Image width 240 mm, 240x240, Head, Slice 87/155
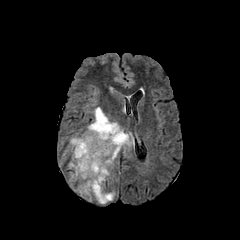
FLAIR MRI.
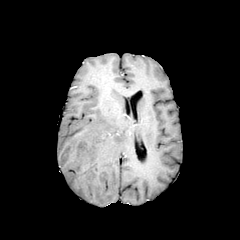
Same slice, T1-weighted MR.
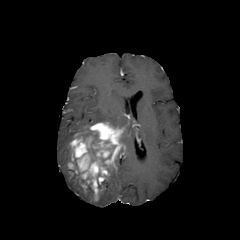
Same slice, post-contrast T1-weighted MRI.
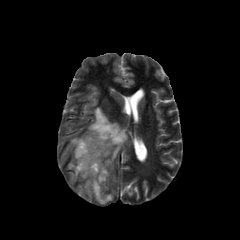
Same slice, T2-weighted magnetic resonance.
Segmented structures:
• non-enhancing tumor core: region(69, 155, 83, 176); region(83, 130, 99, 144)
• edema: region(121, 132, 134, 152); region(76, 183, 94, 201); region(98, 177, 115, 204); region(69, 172, 83, 181); region(87, 107, 121, 129)
• enhancing tumor: region(70, 122, 124, 200)